MR image. 35x55 px. 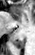

posterior_hippocampus:
  - {"x1": 13, "y1": 37, "x2": 23, "y2": 49}